Field of view 400 mm wide, 0.80 mm slice spacing; CT scan slice; Liver 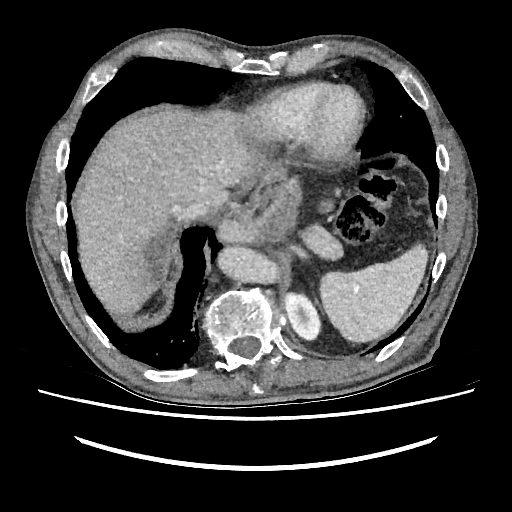 Kidney at 285:293:319:339.
Liver lesion at 123:218:175:293.
Liver at 76:110:286:318.